Liver | 512x512 | Computed tomography

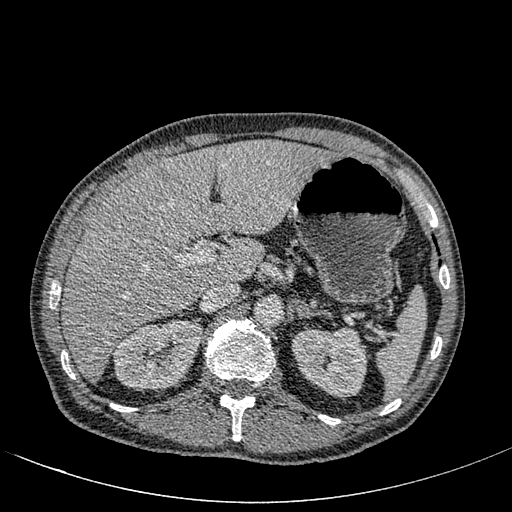 Segmented structures:
- liver: <box>61,139,335,381</box>
- kidney: <box>292,328,366,396</box>, <box>113,321,202,389</box>
- focal liver lesion: <box>154,167,168,179</box>